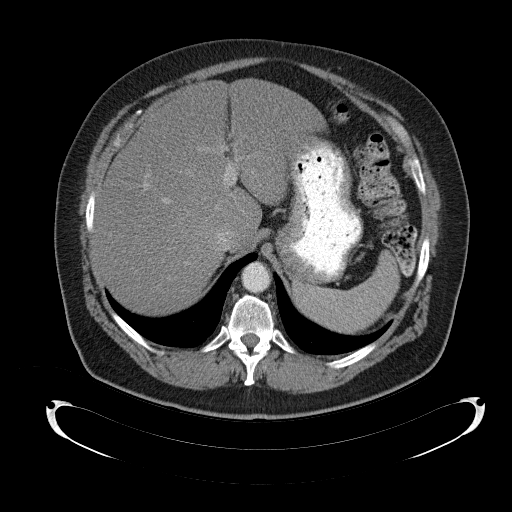
Image size 512x512; CT scan slice
Annotated regions:
• spleen: rect(294, 255, 398, 332)